Slice index 490; Computed tomography
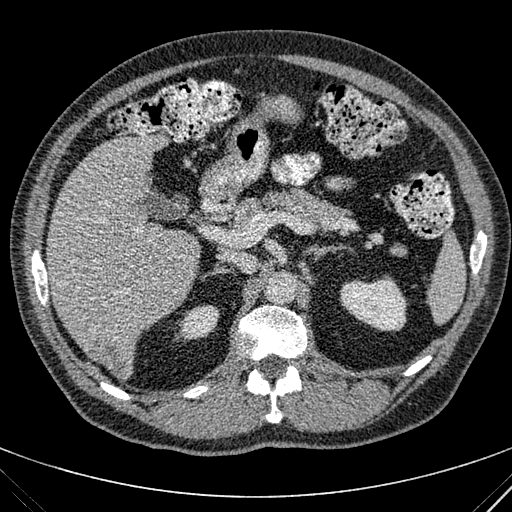

liver_lesion:
  - [87, 337, 131, 376]
kidney:
  - [340, 279, 405, 330]
  - [179, 306, 218, 338]
liver:
  - [46, 135, 196, 376]